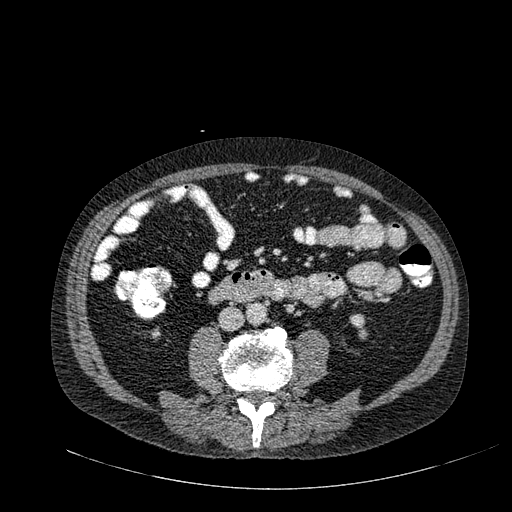
Abdomen; Computed tomography
Kidney = (x1=151, y1=326, x2=160, y2=338), (x1=349, y1=314, x2=367, y2=338).